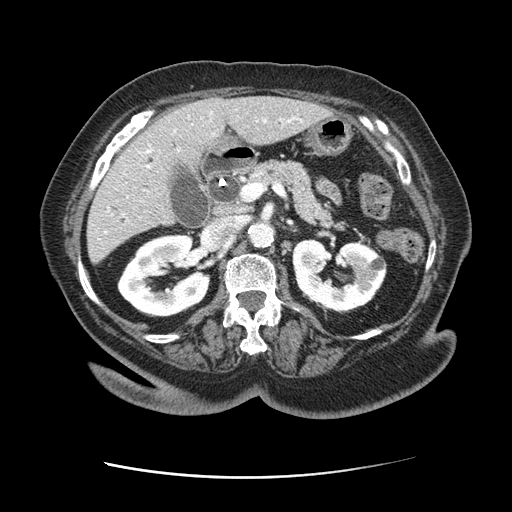
CT scan slice, Abdomen, 512x512

• pancreas: [x1=249, y1=159, x2=346, y2=230]